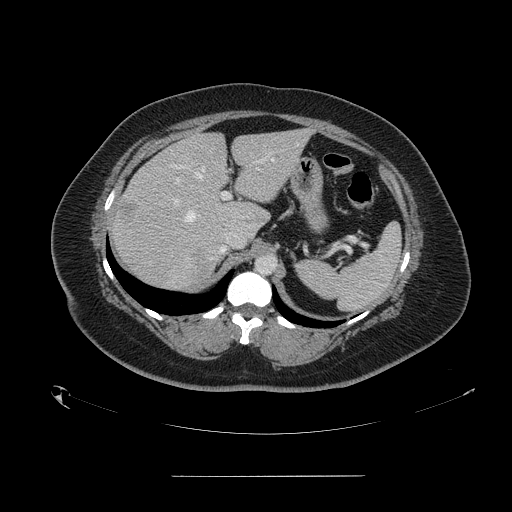

CT image; 512x512
Spleen at (297,223,401,311).